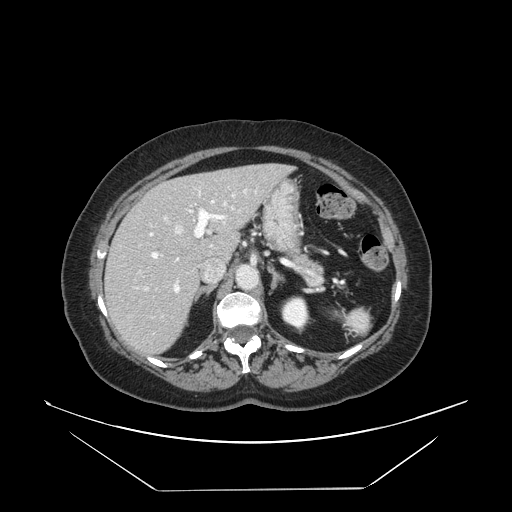

512x512, Abdomen, CT slice

Pancreas: bounding box <bbox>282, 245, 326, 287</bbox>.